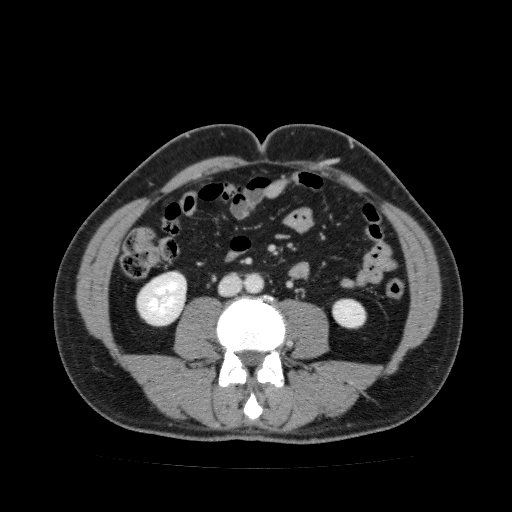

512x512 px | Computed tomography

Kidney: bounding box [333,299,364,327], [137,272,186,325].